240x240.
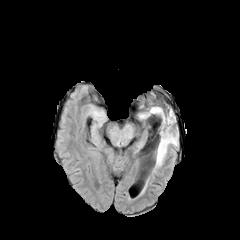
FLAIR MR image.
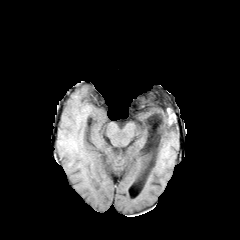
T1-weighted MRI.
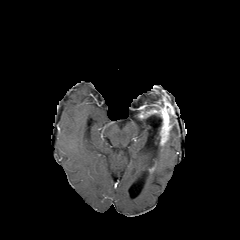
Post-contrast T1-weighted magnetic resonance.
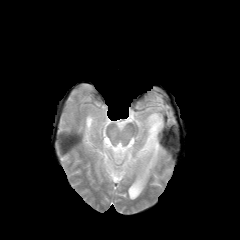
T2-weighted magnetic resonance of the same slice.
enhancing_tumor:
  - 143 104 170 131
non-enhancing_tumor_core:
  - 139 104 155 118
  - 160 126 172 145
edema:
  - 156 132 177 165